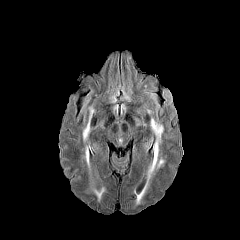
FLAIR MR image.
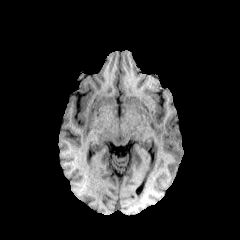
T1-weighted MR image of the same slice.
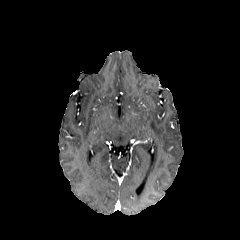
Post-contrast T1-weighted MRI.
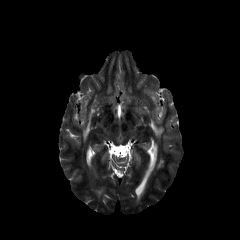
Same slice, T2-weighted MR.
240x240.
edema:
  - 85:147:89:166
  - 82:106:94:142
  - 134:119:163:204
  - 92:188:104:200